CT slice. Image width 500 mm. Liver. Slice 61 of 114.
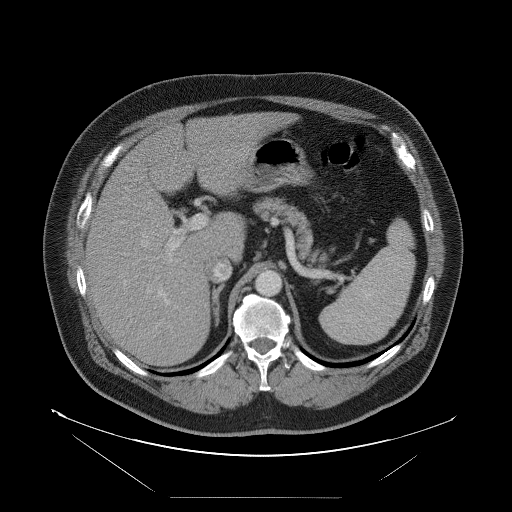

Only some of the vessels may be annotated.
Hepatic vessel = (left=158, top=243, right=160, bottom=244), (left=158, top=290, right=169, bottom=303), (left=169, top=254, right=171, bottom=261), (left=156, top=278, right=157, bottom=279), (left=146, top=285, right=149, bottom=292), (left=141, top=233, right=148, bottom=246), (left=123, top=281, right=126, bottom=285), (left=120, top=221, right=126, bottom=223), (left=174, top=305, right=176, bottom=307), (left=167, top=237, right=177, bottom=249).